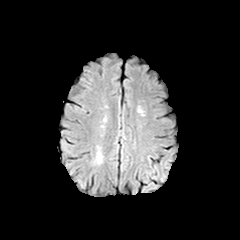
FLAIR MR image.
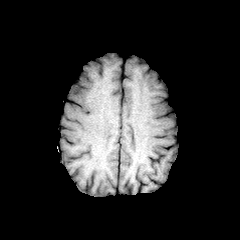
T1-weighted MRI.
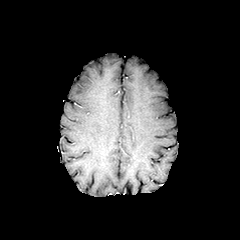
Same slice, post-contrast T1-weighted magnetic resonance.
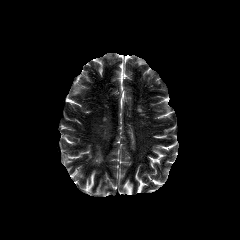
T2-weighted MR of the same slice.
Head
Segmented structures:
* edema: (left=94, top=154, right=102, bottom=163)